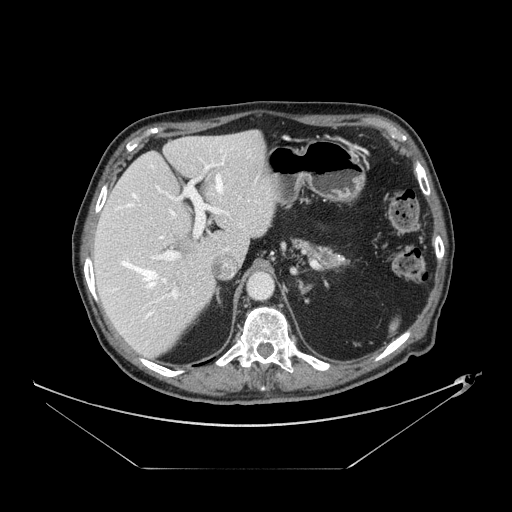

CT scan slice. Pancreas = (294,241,346,269).